MRI | Slice 14/39 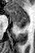 <segmentation>
  <posterior_hippocampus>{"x1": 17, "y1": 26, "x2": 24, "y2": 29}</posterior_hippocampus>
  <anterior_hippocampus>{"x1": 6, "y1": 8, "x2": 28, "y2": 25}</anterior_hippocampus>
</segmentation>